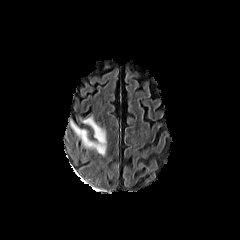
FLAIR MR image.
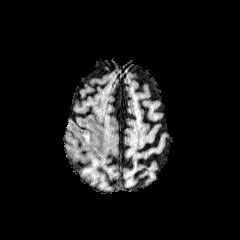
T1-weighted MR image of the same slice.
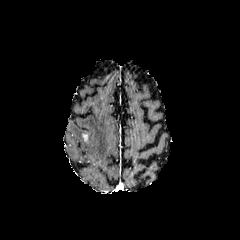
Same slice, post-contrast T1-weighted MR.
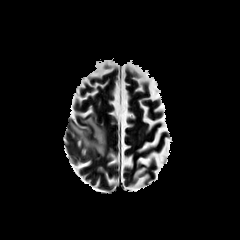
T2-weighted magnetic resonance.
240x240 | Head
Findings:
* edema: left=70, top=114, right=107, bottom=154
* enhancing tumor: left=82, top=134, right=89, bottom=143